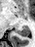 MR image | Medial temporal lobe | 35x47
{
  "posterior_hippocampus": [
    "bbox=[16, 26, 29, 36]"
  ]
}